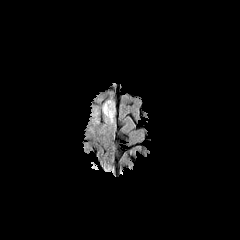
FLAIR MRI.
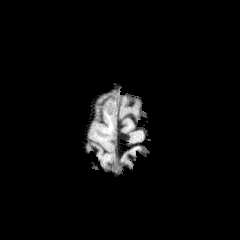
T1-weighted MRI.
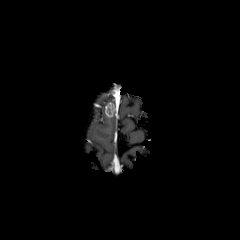
Post-contrast T1-weighted MRI of the same slice.
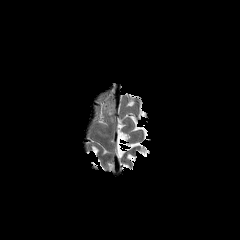
Same slice, T2-weighted MRI.
Annotated regions:
* enhancing tumor: region(105, 102, 115, 117)